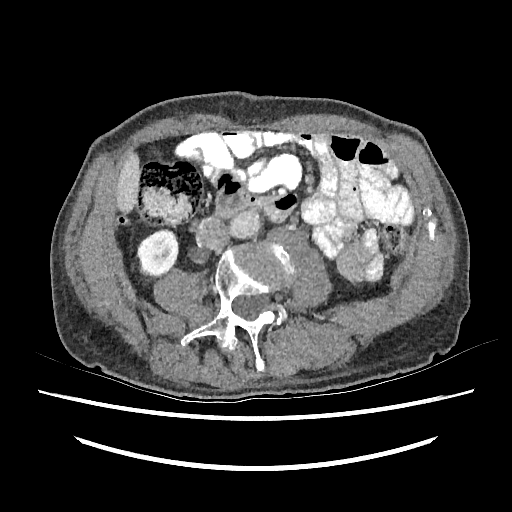
CT

<segmentation>
  <kidney>[138,231,177,274]</kidney>
  <liver>[116,153,138,212]</liver>
</segmentation>